MRI slice; Image size 35x48 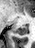

Segmented structures:
• posterior hippocampus: [15,26,28,34]